FLAIR MR.
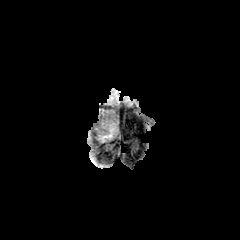
T1-weighted MR.
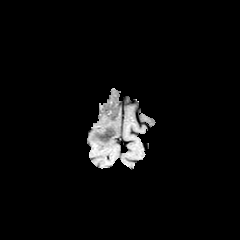
Post-contrast T1-weighted MR.
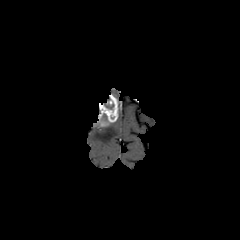
T2-weighted MRI.
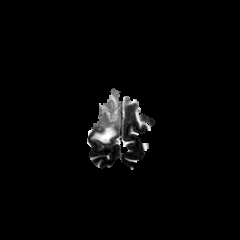
{
  "edema": [
    "bbox=[94, 122, 116, 142]"
  ],
  "enhancing_tumor": [
    "bbox=[97, 93, 119, 128]"
  ]
}